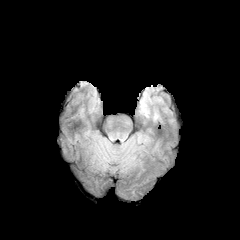
FLAIR MR image.
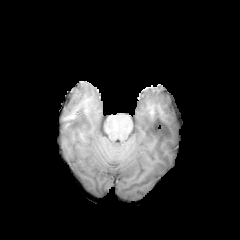
T1-weighted MR.
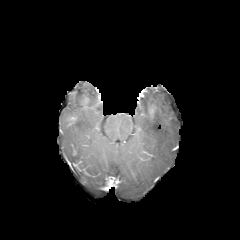
Post-contrast T1-weighted MR image.
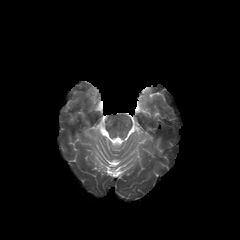
Same slice, T2-weighted MRI.
Brain
* edema: box(140, 100, 153, 113); box(138, 135, 148, 142)